Computed tomography.
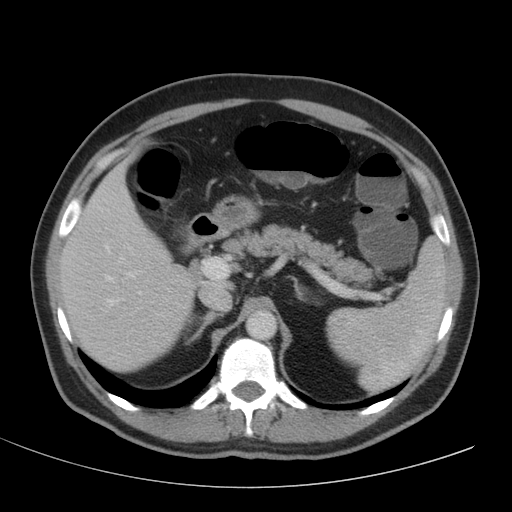

<segmentation>
  <liver>[55, 158, 230, 370]</liver>
</segmentation>